240x240 px | Field of view 240 mm wide, 1.00 mm slice spacing
FLAIR MR.
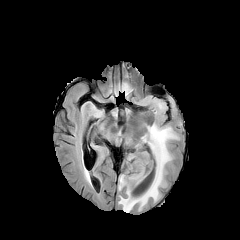
T1-weighted MR.
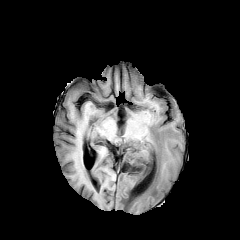
Post-contrast T1-weighted MR.
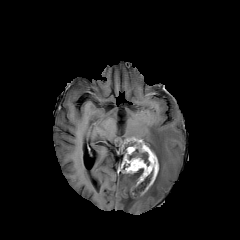
T2-weighted MR.
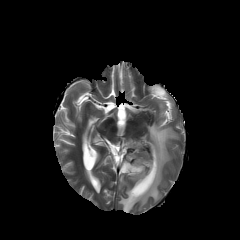
{"edema": ["[118, 122, 177, 212]"], "non-enhancing_tumor_core": ["[130, 168, 143, 176]", "[141, 168, 153, 182]", "[122, 139, 153, 167]"], "enhancing_tumor": ["[126, 152, 158, 185]"]}